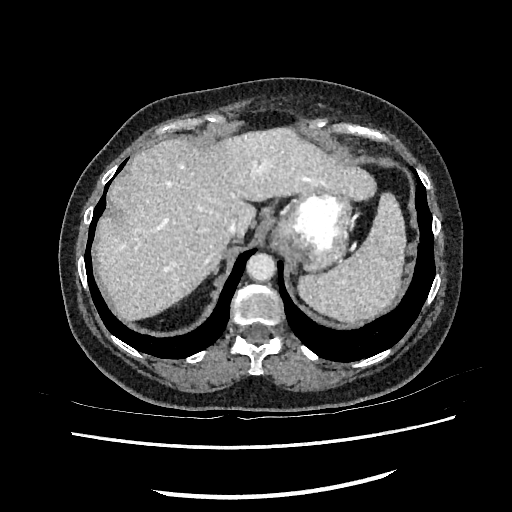

CT slice. {
  "liver": [
    {"x1": 96, "y1": 128, "x2": 374, "y2": 319}
  ]
}